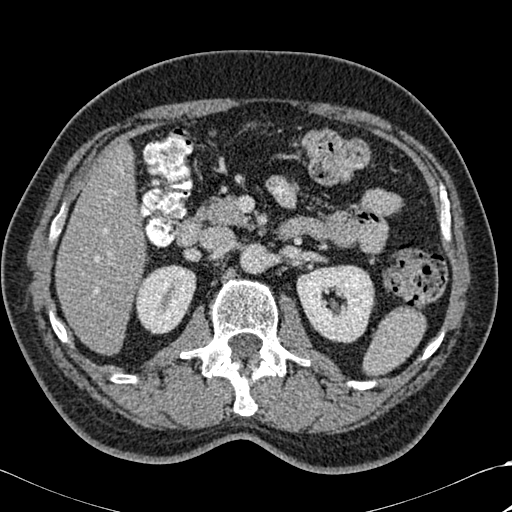

512x512; CT image
7 bone regions appear at rect(112, 374, 136, 383); rect(443, 219, 449, 239); rect(348, 381, 373, 389); rect(50, 222, 60, 238); rect(423, 335, 442, 358); rect(50, 313, 66, 341); rect(181, 280, 309, 415). 2 kidney regions are bounded by rect(137, 266, 194, 332); rect(297, 266, 372, 341). The liver is at rect(56, 148, 148, 354).